FLAIR MR image.
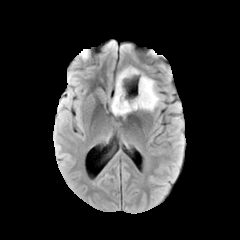
T1-weighted magnetic resonance.
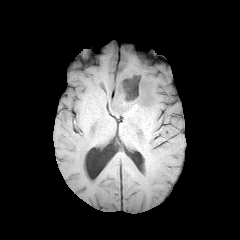
Post-contrast T1-weighted magnetic resonance.
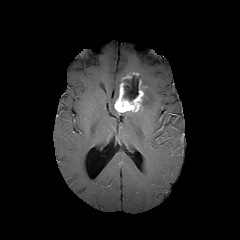
T2-weighted MRI.
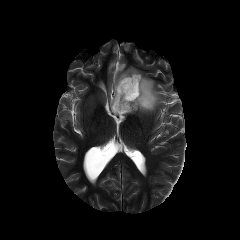
enhancing tumor: bbox(114, 74, 147, 114) | non-enhancing tumor core: bbox(110, 76, 122, 113); bbox(124, 80, 138, 101); bbox(138, 88, 151, 110) | edema: bbox(115, 67, 161, 111)